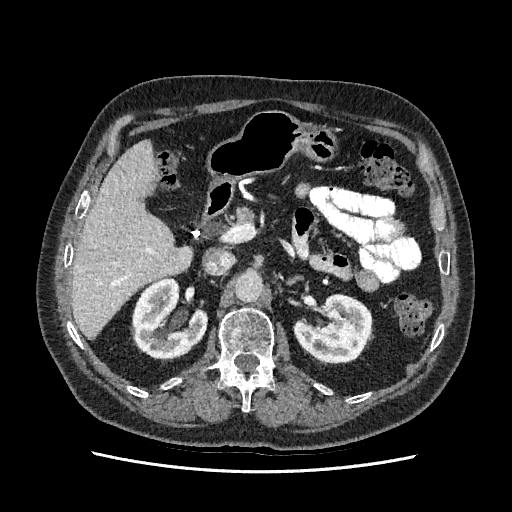 Computed tomography | 512x512
Segmented structures:
• liver: (72, 140, 191, 336)
• kidney: (133, 279, 206, 357), (295, 295, 371, 362)